FLAIR MRI.
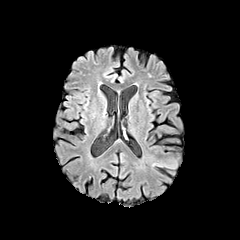
T1-weighted MRI.
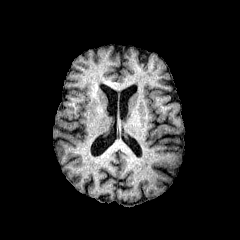
Post-contrast T1-weighted MRI.
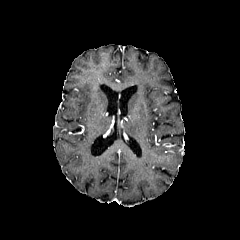
T2-weighted MRI.
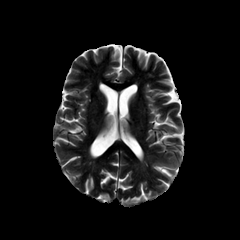
Head
{
  "edema": [
    "147 154 177 174"
  ]
}